Computed tomography

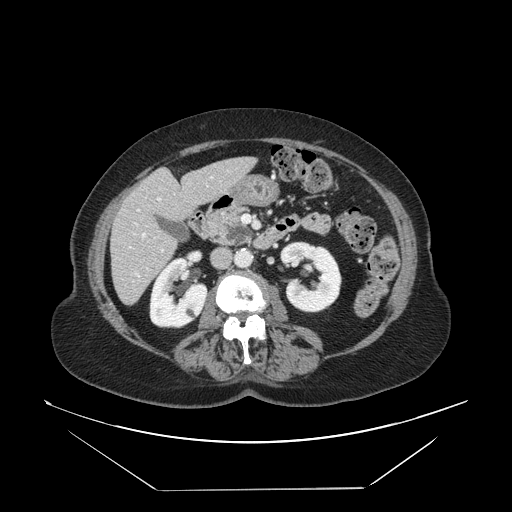
pancreas:
  - [204,205,255,247]
pancreatic_tumor:
  - [225,225,252,245]